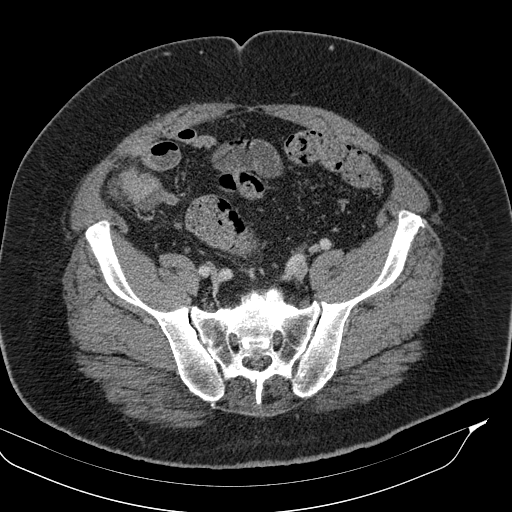
CT image | 512x512 px
colon_tumor:
  - <box>117,171,157,202</box>